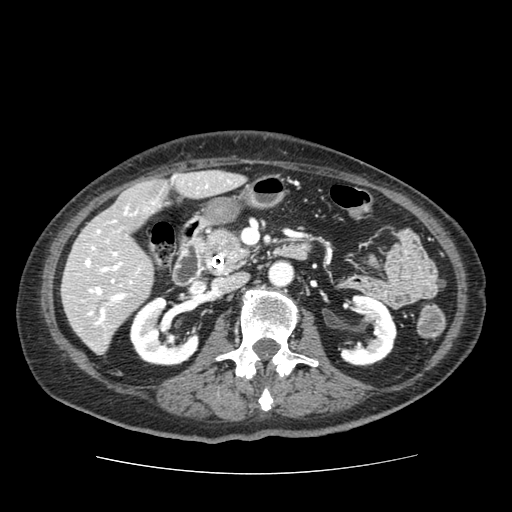 CT image.
Pancreas: [200,230,250,270].
Pancreatic tumor: [222,241,233,248].